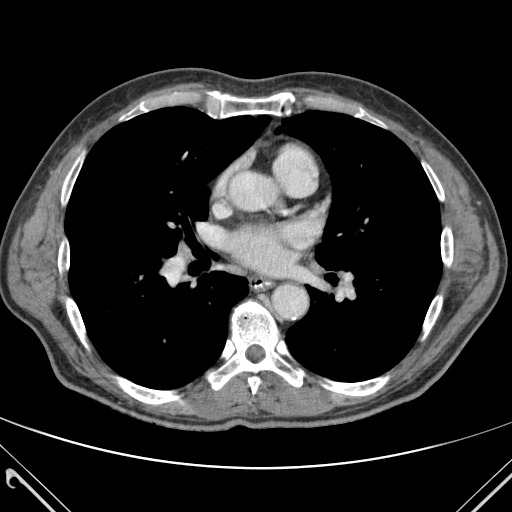
CT slice.

Lung: (x1=276, y1=111, x2=441, y2=381), (x1=65, y1=107, x2=270, y2=389).
Bone: (x1=423, y1=296, x2=441, y2=337), (x1=117, y1=377, x2=178, y2=403), (x1=441, y1=228, x2=452, y2=265), (x1=323, y1=377, x2=387, y2=395), (x1=328, y1=103, x2=384, y2=125), (x1=61, y1=157, x2=82, y2=203), (x1=208, y1=301, x2=303, y2=393), (x1=202, y1=91, x2=300, y2=117), (x1=66, y1=299, x2=87, y2=346), (x1=120, y1=102, x2=154, y2=119), (x1=422, y1=163, x2=444, y2=200), (x1=58, y1=236, x2=69, y2=276).